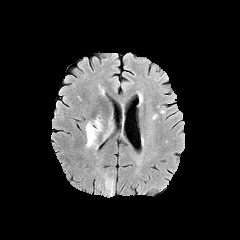
FLAIR MRI.
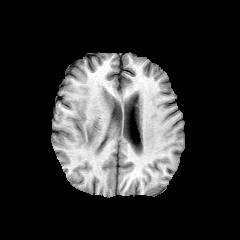
T1-weighted MRI.
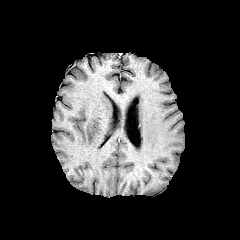
Post-contrast T1-weighted magnetic resonance.
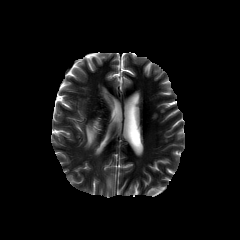
T2-weighted magnetic resonance.
Brain. Image size 240x240.
{
  "edema": [
    "l=85, t=117, r=102, b=147"
  ]
}